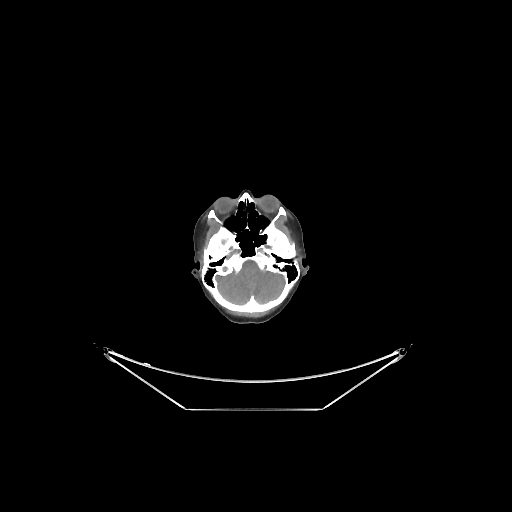
Head; Computed tomography

brain:
  - <box>228,246,241,254</box>
  - <box>215,259,285,305</box>